240x240, Head, Slice index 109
FLAIR magnetic resonance.
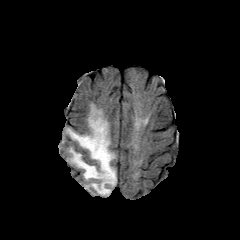
T1-weighted MR image.
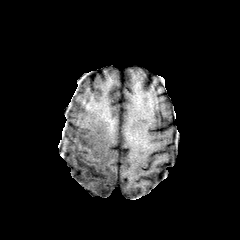
Post-contrast T1-weighted MR.
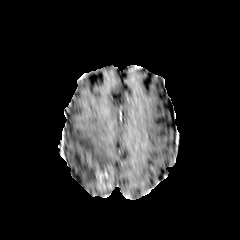
T2-weighted MR.
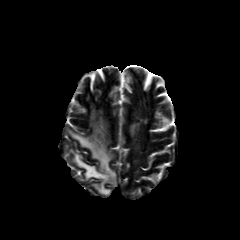
non-enhancing_tumor_core:
  - <bbox>99, 174, 111, 193</bbox>
  - <bbox>90, 169, 99, 183</bbox>
edema:
  - <bbox>67, 106, 116, 196</bbox>
enhancing_tumor:
  - <bbox>96, 171, 109, 190</bbox>